MRI | Image size 320x320

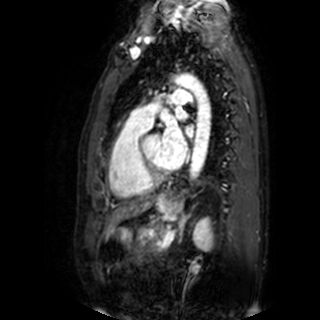 left_atrium:
  - (x1=185, y1=124, x2=193, y2=136)
  - (x1=162, y1=121, x2=187, y2=168)
  - (x1=176, y1=110, x2=187, y2=119)